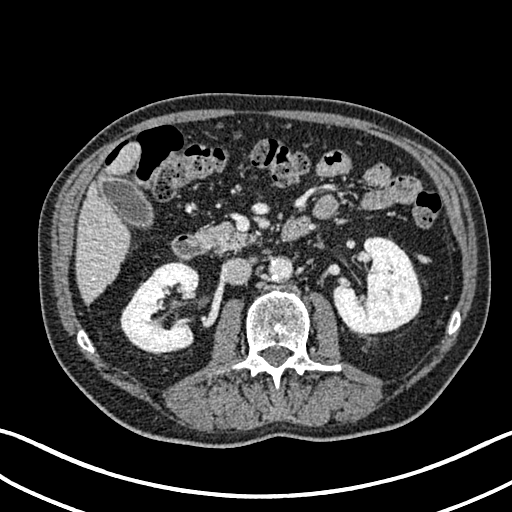
CT scan slice.
<segmentation>
  <liver>(left=105, top=142, right=140, bottom=173), (left=77, top=182, right=129, bottom=305)</liver>
  <kidney>(left=334, top=238, right=420, bottom=333), (left=121, top=263, right=197, bottom=352)</kidney>
</segmentation>